Image size 34x53, Magnetic resonance, Image width 34 mm, Medial temporal lobe, Slice index 23 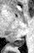

<segmentation>
  <posterior_hippocampus><bbox>10, 37, 24, 46</bbox></posterior_hippocampus>
</segmentation>